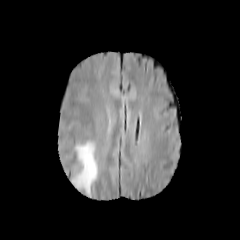
FLAIR magnetic resonance.
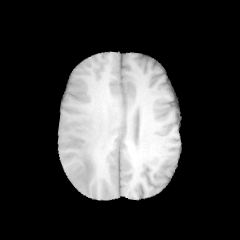
Same slice, T1-weighted MR.
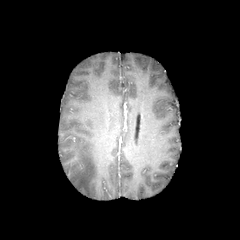
Post-contrast T1-weighted MR of the same slice.
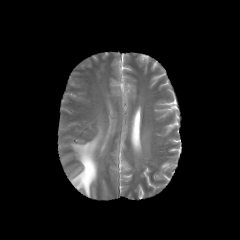
T2-weighted magnetic resonance of the same slice.
Segmented structures:
• edema: <bbox>71, 141, 97, 195</bbox>